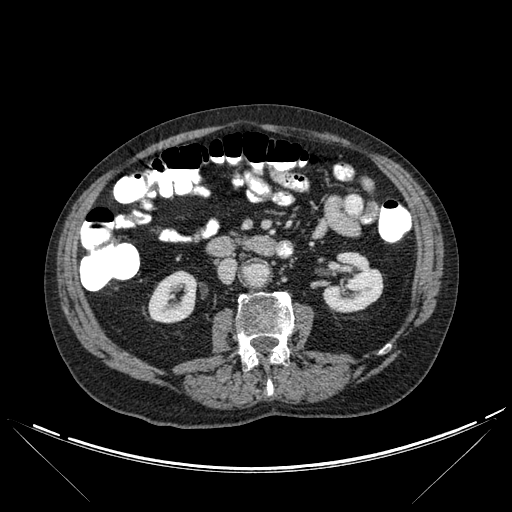

512x512, Computed tomography, Abdomen
Bone — 266, 380, 273, 395; 236, 292, 293, 368.
Kidney — 323, 252, 382, 311; 149, 271, 196, 322.